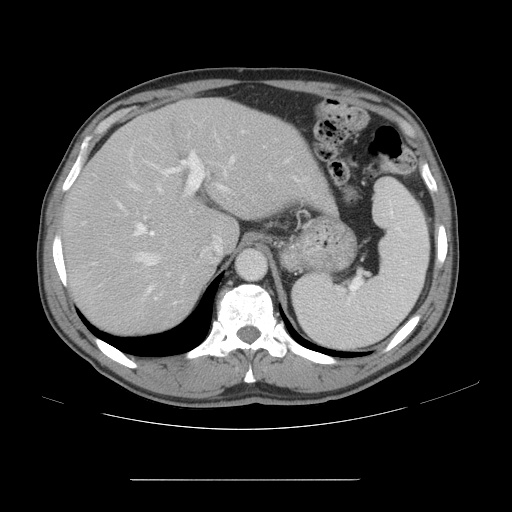
Computed tomography.
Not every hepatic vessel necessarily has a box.
The top 15 hepatic vessel regions (of 23) are located at <box>217,183,228,191</box>, <box>162,167,180,175</box>, <box>224,168,226,177</box>, <box>117,201,123,209</box>, <box>136,252,158,265</box>, <box>150,231,154,235</box>, <box>182,277,184,282</box>, <box>146,286,153,293</box>, <box>157,184,162,192</box>, <box>187,151,200,190</box>, <box>134,223,146,235</box>, <box>214,235,218,237</box>, <box>128,181,138,189</box>, <box>230,156,234,162</box>, <box>293,177,302,180</box>.